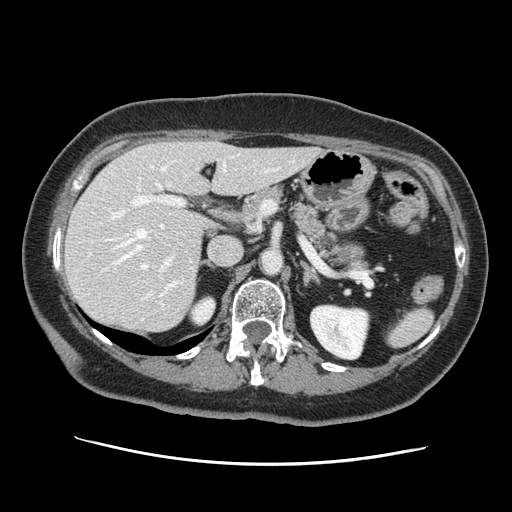

Abdomen, CT image, 512x512 px
The spleen is bounded by [x1=384, y1=308, x2=433, y2=347].